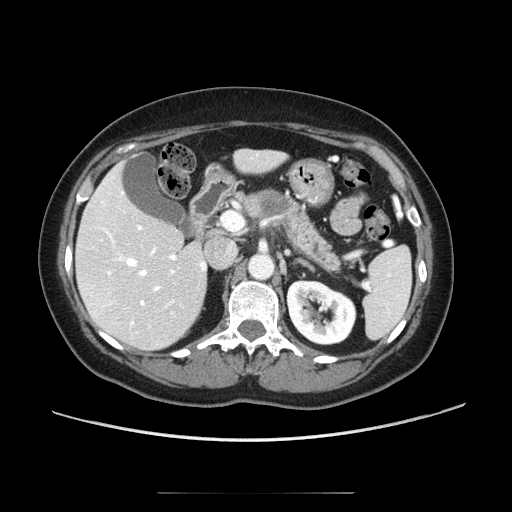

CT image | 512x512
pancreatic tumor: (258, 190, 288, 216) | pancreas: (245, 192, 339, 271)